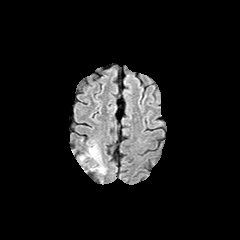
FLAIR MR image.
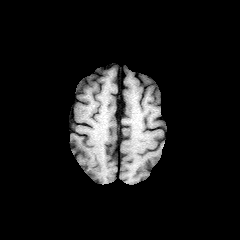
T1-weighted MR.
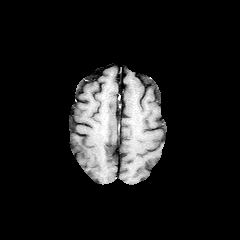
Post-contrast T1-weighted MR of the same slice.
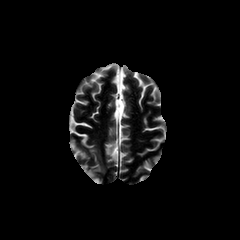
T2-weighted MRI.
Findings:
• edema: x1=75, y1=140, x2=106, y2=174